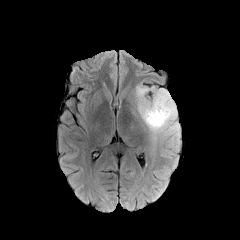
FLAIR magnetic resonance.
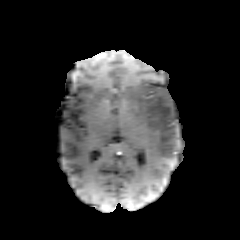
T1-weighted MR.
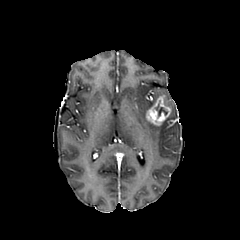
Post-contrast T1-weighted MR.
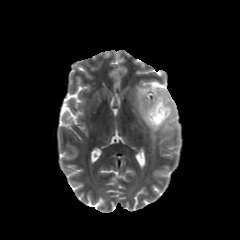
Same slice, T2-weighted MR image.
240x240 px | Head
edema: l=134, t=82, r=181, b=159 | non-enhancing tumor core: l=157, t=105, r=167, b=115 | enhancing tumor: l=146, t=94, r=171, b=126